Slice index 63 | Brain | Image width 240 mm
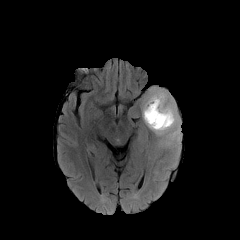
FLAIR MR.
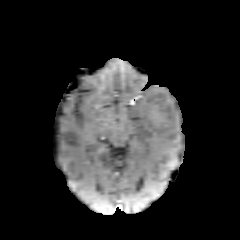
Same slice, T1-weighted MR image.
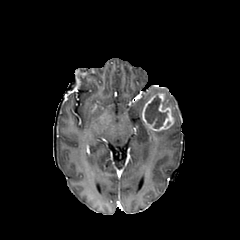
Same slice, post-contrast T1-weighted MR image.
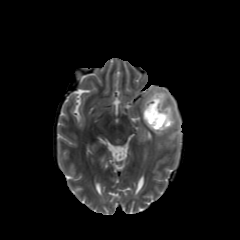
T2-weighted MRI of the same slice.
Annotated regions:
• edema: rect(140, 86, 182, 158)
• non-enhancing tumor core: rect(145, 96, 167, 128); rect(162, 96, 170, 108)
• enhancing tumor: rect(142, 93, 174, 131)